240x240
FLAIR magnetic resonance.
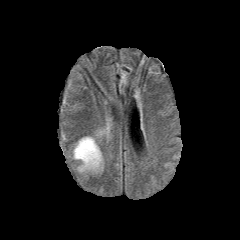
T1-weighted MR image.
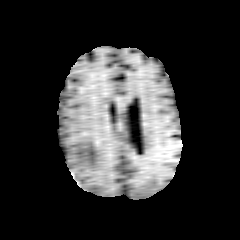
Post-contrast T1-weighted MR.
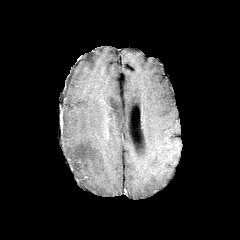
T2-weighted MR image.
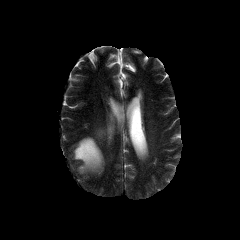
The edema is at 72,136,103,174.